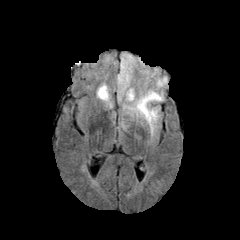
FLAIR MRI.
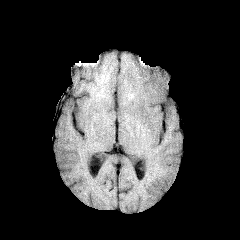
T1-weighted MR image of the same slice.
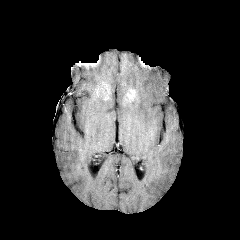
Same slice, post-contrast T1-weighted MRI.
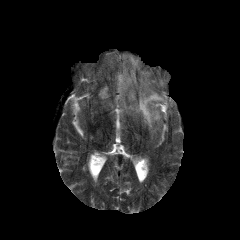
T2-weighted MR image.
240x240. Brain.
<segmentation>
  <edema>box(98, 85, 110, 99); box(124, 78, 164, 133); box(116, 54, 136, 100)</edema>
</segmentation>